Head
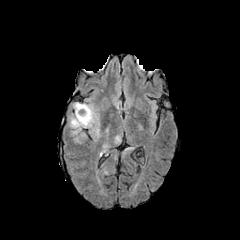
FLAIR MR.
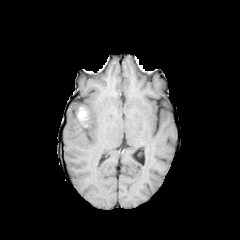
Same slice, T1-weighted MRI.
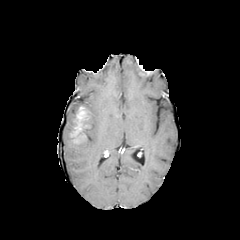
Post-contrast T1-weighted MRI.
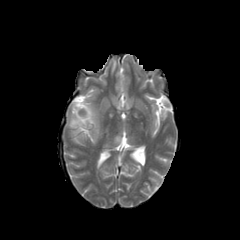
T2-weighted MRI of the same slice.
The edema is bounded by 73:102:94:127. The enhancing tumor is bounded by 71:111:85:136. The non-enhancing tumor core is at 70:106:91:143.